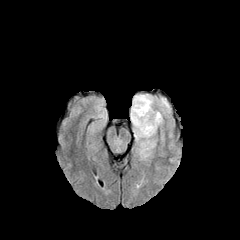
FLAIR magnetic resonance.
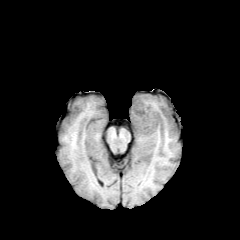
Same slice, T1-weighted MR.
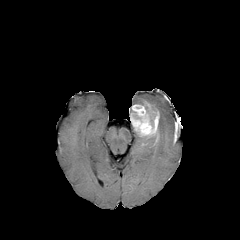
Same slice, post-contrast T1-weighted MR image.
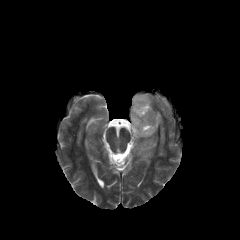
T2-weighted MR.
Brain.
<segmentation>
  <non-enhancing_tumor_core>box(135, 100, 158, 126)</non-enhancing_tumor_core>
  <enhancing_tumor>box(129, 105, 158, 136)</enhancing_tumor>
  <edema>box(132, 94, 171, 126); box(134, 132, 157, 160)</edema>
</segmentation>